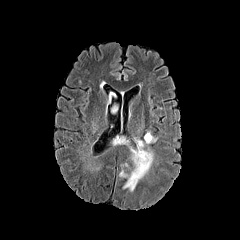
FLAIR magnetic resonance.
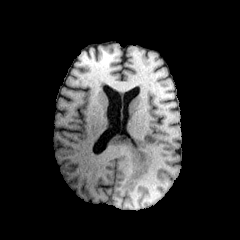
T1-weighted MRI.
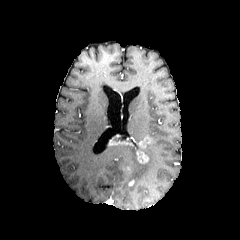
Post-contrast T1-weighted MR.
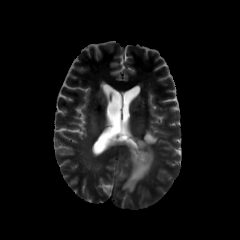
T2-weighted MR image.
Brain; Image size 240x240
Enhancing tumor: left=136, top=136, right=152, bottom=163; left=108, top=134, right=133, bottom=146.
Non-enhancing tumor core: left=116, top=131, right=128, bottom=141.
Edema: left=123, top=144, right=153, bottom=191; left=144, top=129, right=158, bottom=144.